Field of view 396x396 mm, CT scan slice 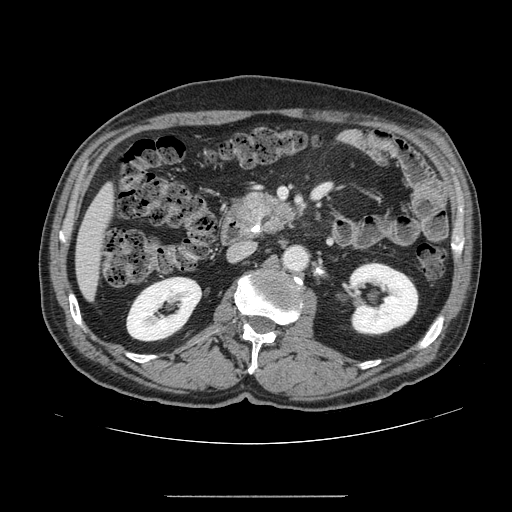 <segmentation>
  <pancreas>rect(241, 191, 299, 236)</pancreas>
</segmentation>